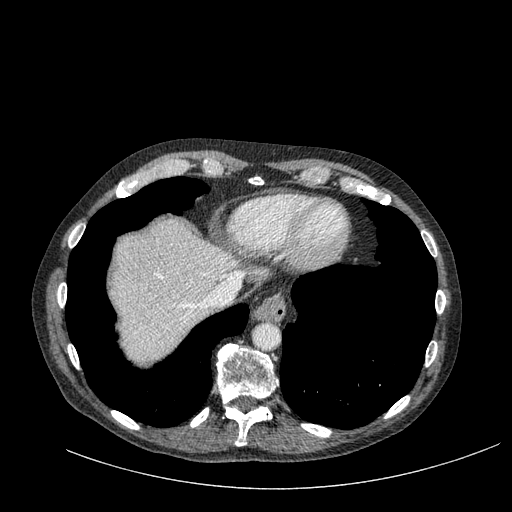 Computed tomography, 512x512

liver: 111, 218, 236, 360